FLAIR magnetic resonance.
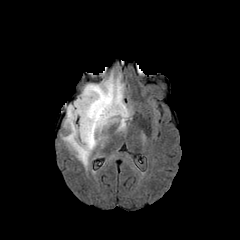
T1-weighted MRI.
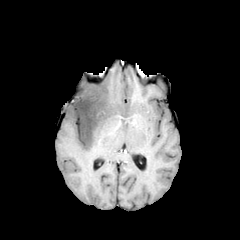
Post-contrast T1-weighted magnetic resonance.
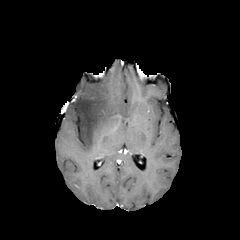
T2-weighted MR image.
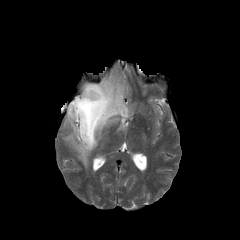
Brain. 240x240 px.
Non-enhancing tumor core: bounding box rect(67, 94, 109, 146).
Edema: bounding box rect(62, 73, 131, 167).